MR | Hippocampus | Image size 39x50

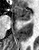
Anterior hippocampus at (11,6,31,21).